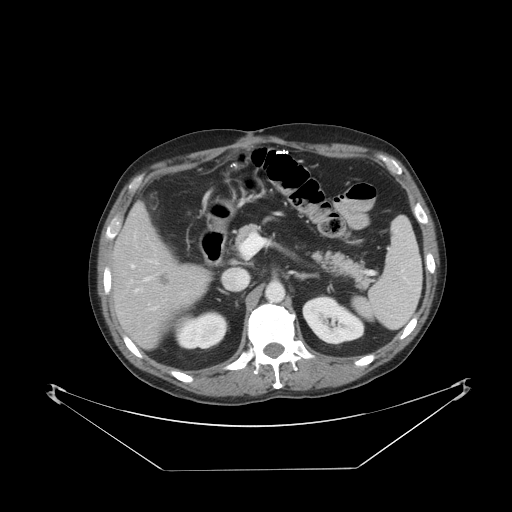
Computed tomography. Image size 512x512.
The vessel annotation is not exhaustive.
Hepatic vessel: bounding box bbox(150, 324, 154, 326); bbox(131, 265, 134, 267); bbox(149, 260, 158, 263); bbox(134, 288, 142, 291); bbox(144, 276, 152, 281); bbox(151, 306, 158, 310); bbox(183, 293, 185, 294).